Computed tomography; Image size 512x512; Field of view 360 mm wide, 1.24 mm slice spacing
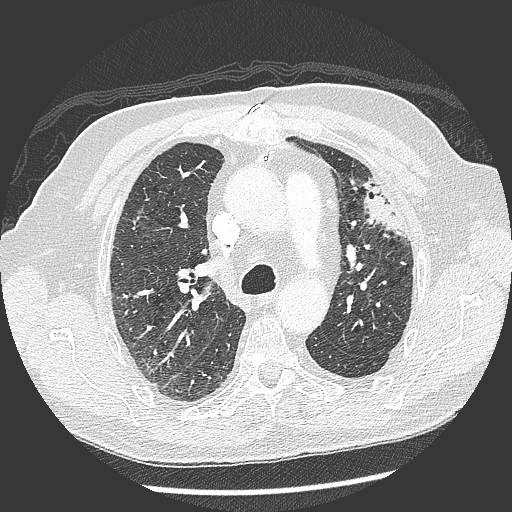
Lung tumor: box(363, 177, 408, 239).